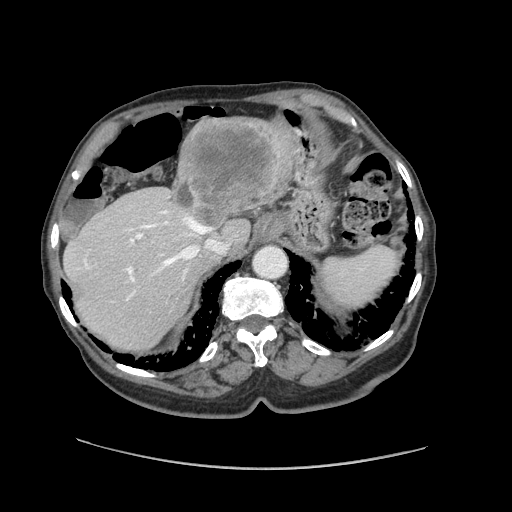

CT slice
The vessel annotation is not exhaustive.
Hepatic vessel — (left=164, top=221, right=167, bottom=224), (left=131, top=234, right=142, bottom=242), (left=151, top=245, right=198, bottom=275), (left=140, top=224, right=157, bottom=228), (left=182, top=216, right=212, bottom=235), (left=205, top=239, right=228, bottom=253).
Liver tumor — (left=177, top=117, right=294, bottom=225).